Abdomen. Field of view 400 mm wide, 0.80 mm slice spacing. Computed tomography.
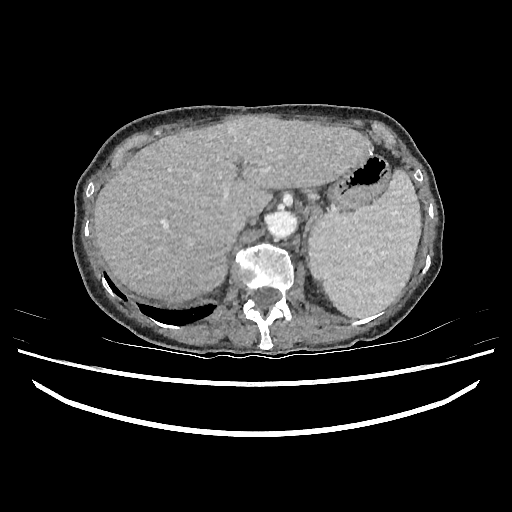
liver:
  - left=95, top=116, right=370, bottom=300